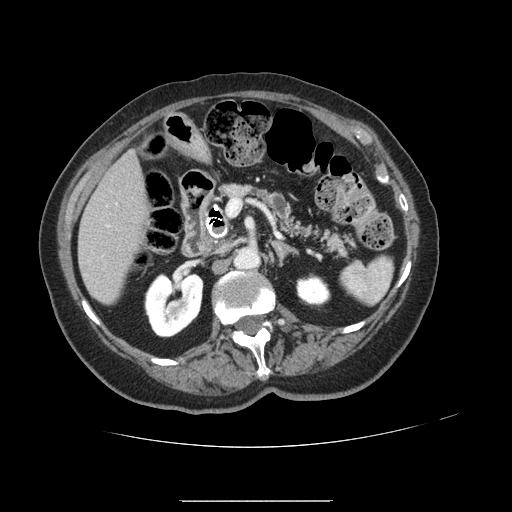 CT image, 512x512
- pancreas: [x1=220, y1=183, x2=357, y2=258]